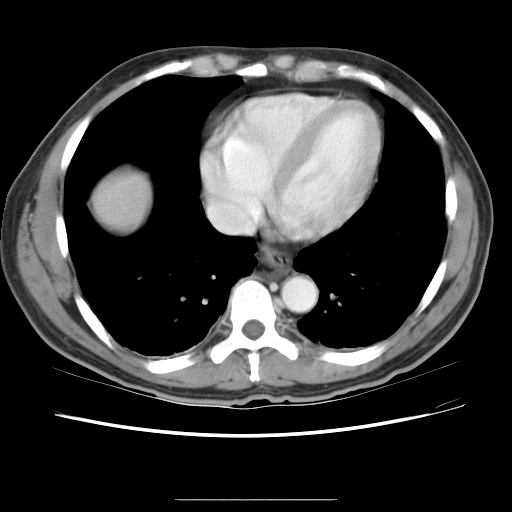

512x512, Abdomen, CT

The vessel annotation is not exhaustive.
{"hepatic_vessel": ["(left=240, top=196, right=245, bottom=234)", "(left=215, top=197, right=223, bottom=202)"]}